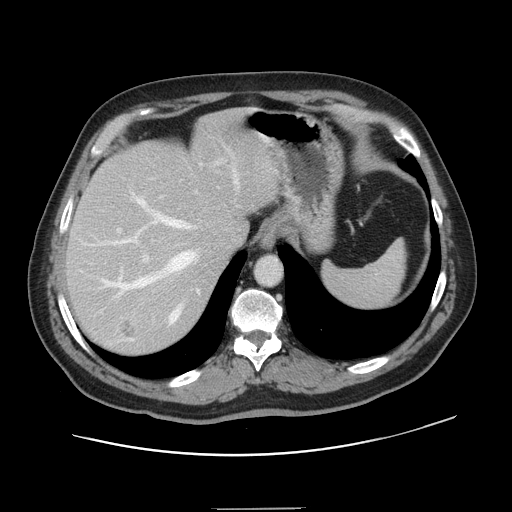 CT slice
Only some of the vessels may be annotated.
13 hepatic vessel regions appear at box=[197, 289, 198, 291]; box=[167, 251, 196, 270]; box=[132, 194, 144, 205]; box=[217, 162, 219, 163]; box=[152, 215, 190, 228]; box=[170, 305, 181, 321]; box=[101, 272, 158, 295]; box=[143, 255, 147, 260]; box=[117, 228, 120, 232]; box=[159, 272, 163, 275]; box=[116, 228, 142, 244]; box=[127, 339, 131, 339]; box=[234, 174, 237, 186]. The liver tumor is bounded by box=[121, 322, 136, 338].